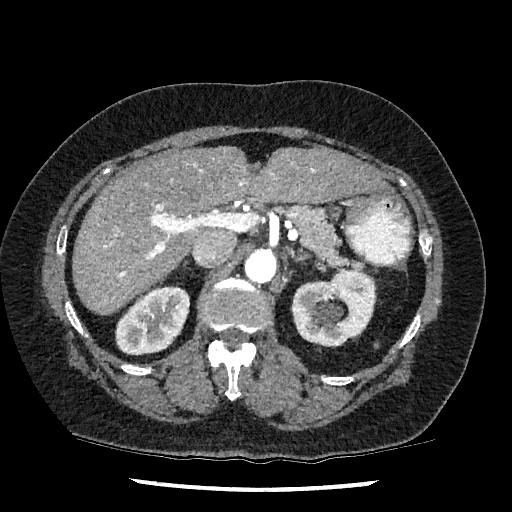
Abdomen. CT scan slice.

Liver at box(73, 147, 388, 314).
Kidney at box(292, 269, 374, 345); box(116, 287, 189, 354).